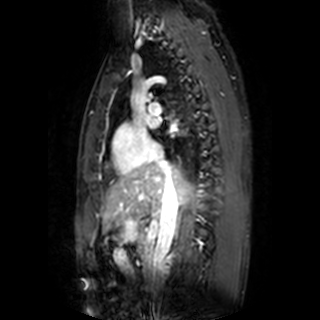
MRI, Heart
The left atrium is at [145,114,158,128].